Brain.
FLAIR MR image.
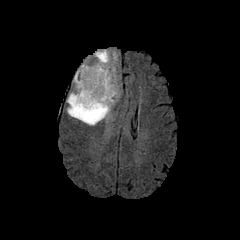
T1-weighted MRI.
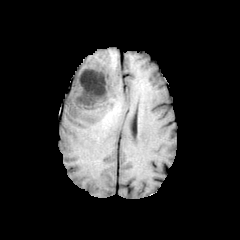
Post-contrast T1-weighted MR.
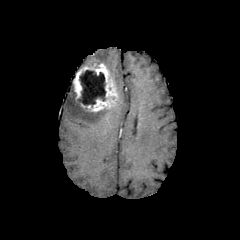
T2-weighted MRI.
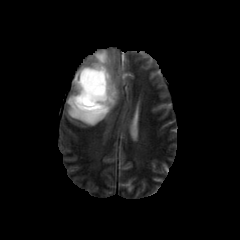
Non-enhancing tumor core: bounding box box(76, 70, 105, 107).
Enhancing tumor: bounding box box(73, 59, 117, 112).
Edema: bounding box box(91, 49, 119, 97); box(66, 86, 111, 126).